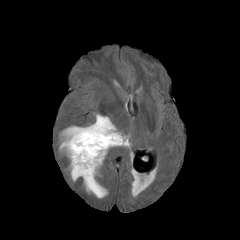
FLAIR MR.
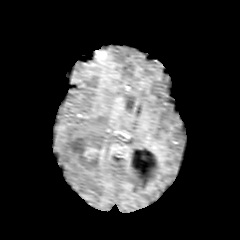
T1-weighted MR image.
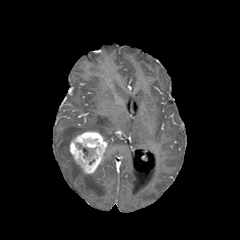
Post-contrast T1-weighted magnetic resonance.
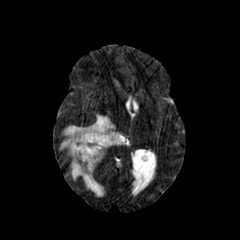
T2-weighted MR image.
Head, Image size 240x240
Enhancing tumor = (68, 131, 113, 175).
Edema = (70, 158, 107, 197), (60, 114, 129, 152).